CT image
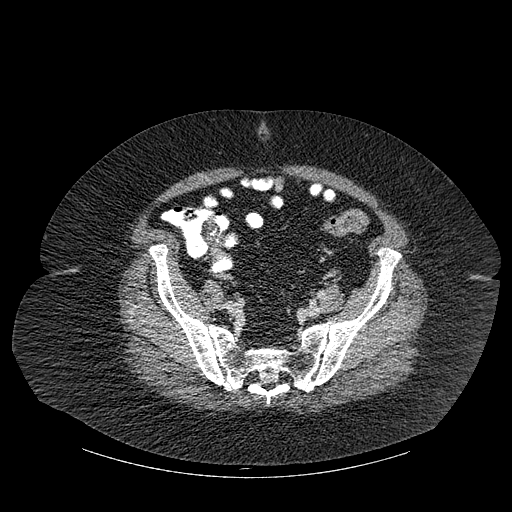

Bone: bounding box 149:244:401:403.